CT. Slice 407 of 624. Field of view 350 mm wide, 0.70 mm slice spacing. Liver. 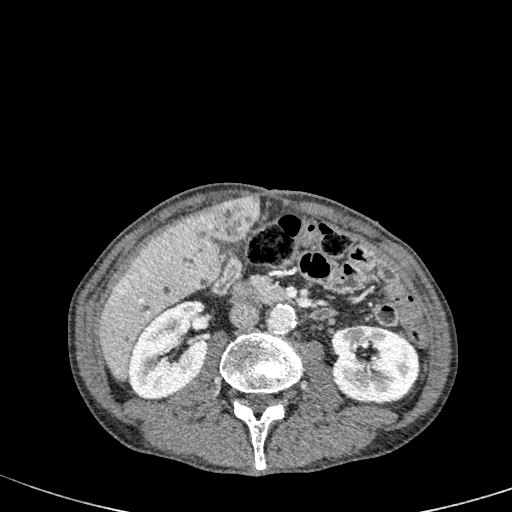 Liver lesion: bounding box (x1=196, y1=195, x2=259, y2=241).
Liver: bounding box (x1=99, y1=209, x2=222, y2=381).
Kidney: bounding box (x1=332, y1=326, x2=418, y2=402), (x1=128, y1=302, x2=208, y2=398).